FLAIR MRI.
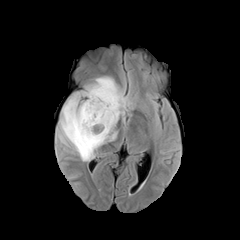
T1-weighted MR image.
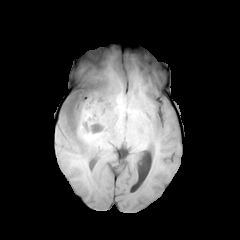
Post-contrast T1-weighted MRI.
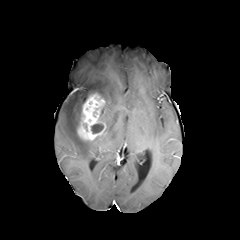
T2-weighted MR.
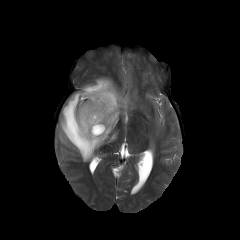
Brain
Edema at [55,76,131,161].
Enhancing tumor at [78,94,106,140].
Non-enhancing tumor core at [91,123,103,133].